Head | Slice 70 of 155
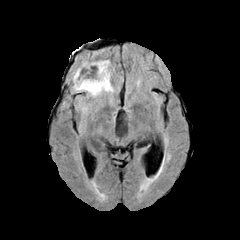
FLAIR MRI.
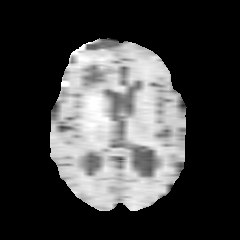
T1-weighted MRI.
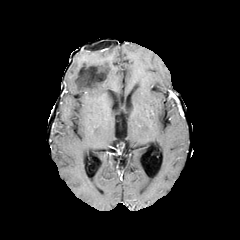
Post-contrast T1-weighted magnetic resonance.
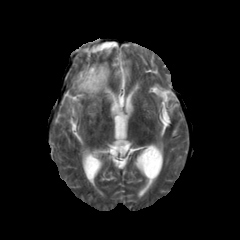
T2-weighted MR of the same slice.
The edema is located at rect(71, 60, 117, 109).